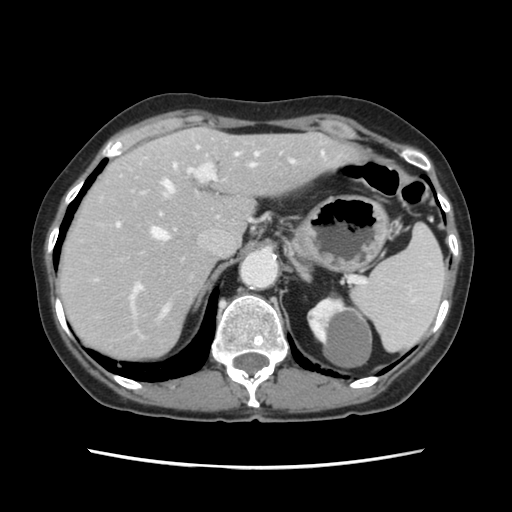

CT.

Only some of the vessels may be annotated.
Hepatic vessel: [290, 160, 294, 163], [255, 152, 257, 155], [130, 285, 142, 307], [163, 181, 172, 191], [188, 164, 215, 179], [174, 165, 175, 167], [196, 146, 199, 148], [250, 164, 254, 166], [151, 228, 167, 239], [116, 223, 119, 226], [235, 153, 238, 155].